Field of view 240 mm wide, 1.00 mm slice spacing | Slice 84 of 155 | Image size 240x240
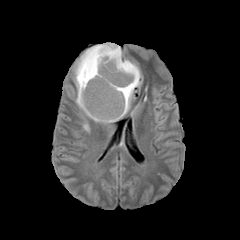
FLAIR MR image.
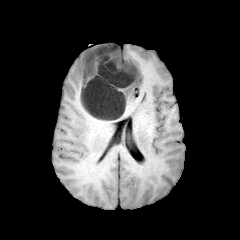
T1-weighted MRI.
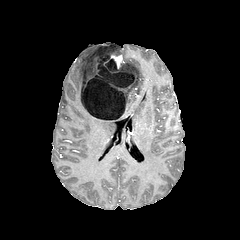
Post-contrast T1-weighted MR of the same slice.
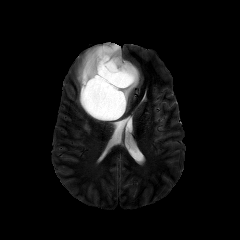
T2-weighted MR.
Enhancing tumor: bounding box <bbox>111, 54, 124, 67</bbox>.
Edema: bounding box <bbox>92, 118, 119, 123</bbox>, <bbox>125, 60, 142, 112</bbox>, <bbox>73, 45, 100, 117</bbox>.
Non-enhancing tumor core: bounding box <bbox>80, 44, 137, 120</bbox>.